Slice 26 of 55, CT slice, Abdomen

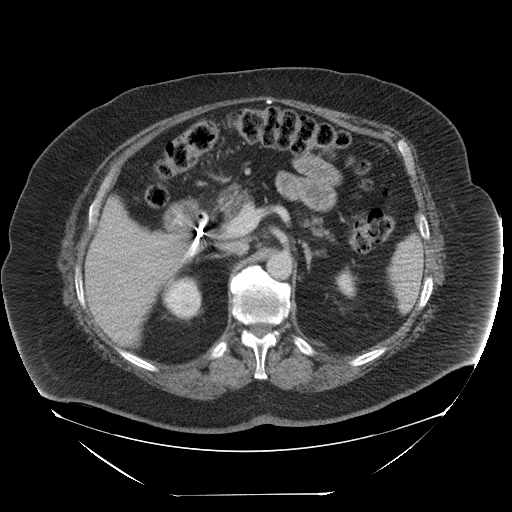

Spleen — region(390, 236, 423, 312).